CT slice 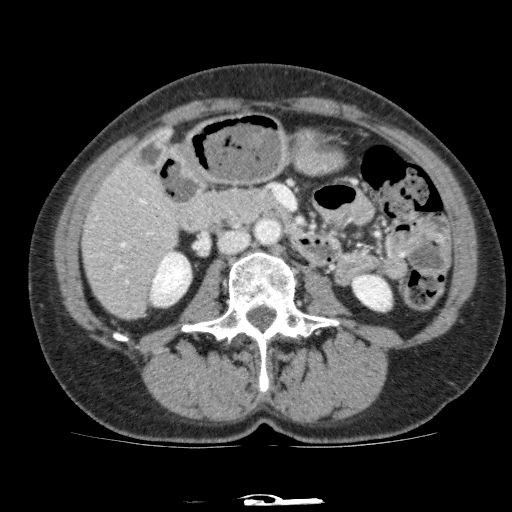
liver: 81 155 179 319 | kidney: 151 252 190 305, 352 275 390 310